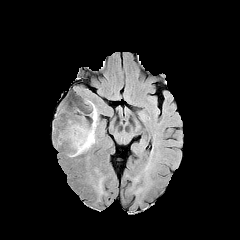
FLAIR MRI.
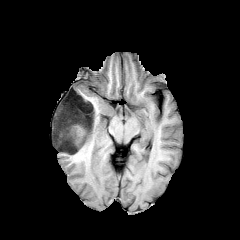
T1-weighted magnetic resonance.
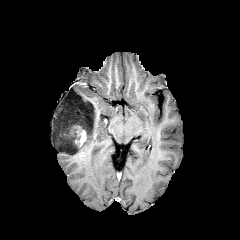
Post-contrast T1-weighted MR.
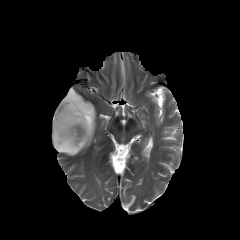
T2-weighted MR.
Findings:
- edema: (68,106,98,156)
- non-enhancing tumor core: (53,98,94,154)
- enhancing tumor: (75,129,86,146)